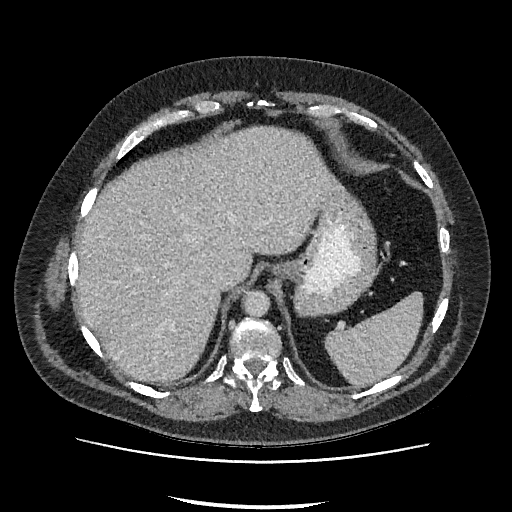

Abdomen. Computed tomography. Segmented structures:
• liver: <box>79,128,342,380</box>